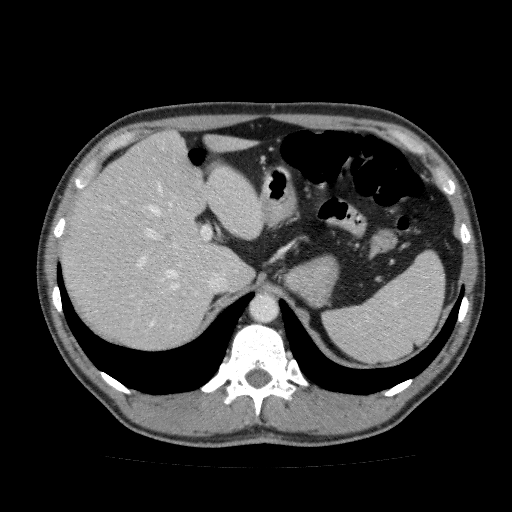 CT scan slice
liver:
  - [201,133,255,152]
  - [62,129,264,352]